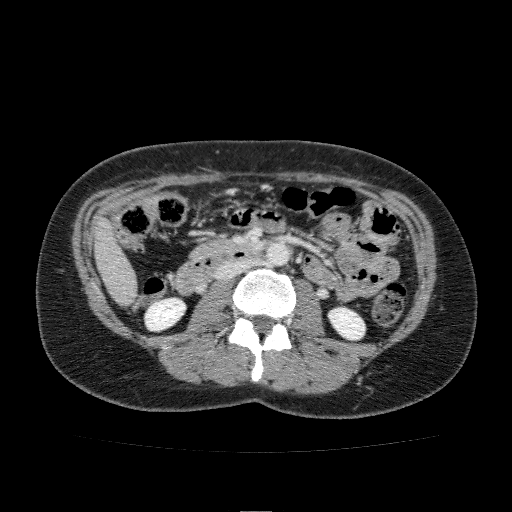
CT

liver: rect(94, 218, 136, 304) | kidney: rect(328, 308, 364, 339); rect(145, 298, 185, 330)